CT image; Slice 158 of 677; Pelvis
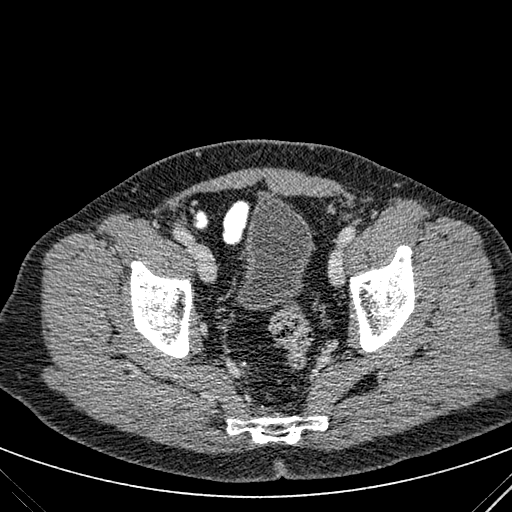
Urinary bladder = l=229, t=197, r=315, b=311.